Brain.
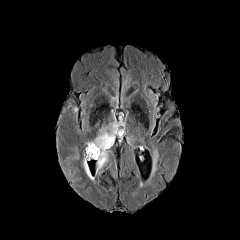
FLAIR MR image.
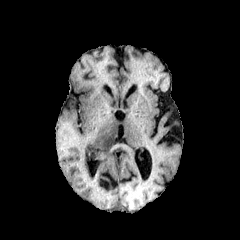
T1-weighted MR.
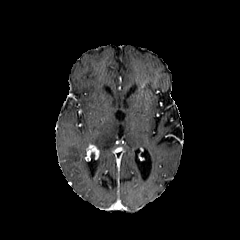
Post-contrast T1-weighted MR image.
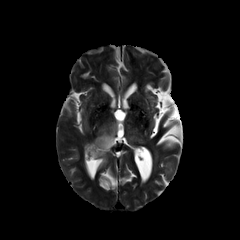
T2-weighted magnetic resonance.
Enhancing tumor at rect(85, 145, 99, 160).
Edema at rect(82, 159, 93, 180); rect(89, 122, 118, 171).